Slice 38/44, Image width 415 mm, CT image

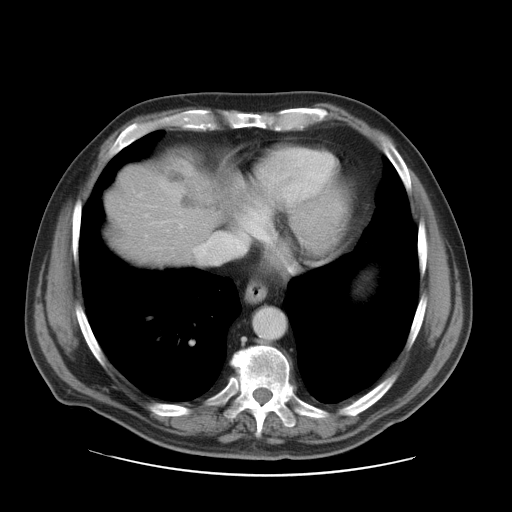

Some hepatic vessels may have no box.
{
  "hepatic_vessel": [
    "199,244,233,256"
  ],
  "liver_tumor": [
    "167,170,215,210"
  ]
}